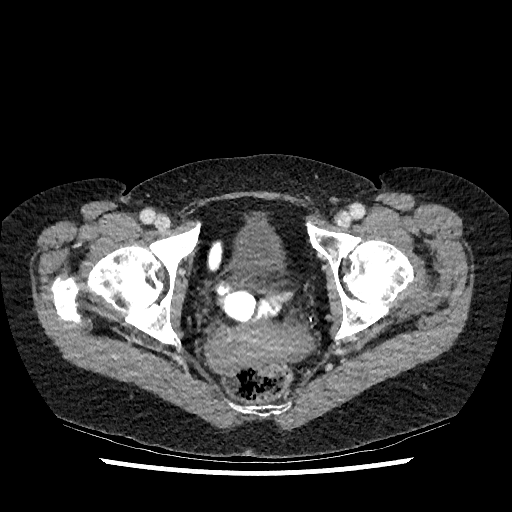

Pelvis | Image size 512x512 | CT image

{
  "urinary_bladder": [
    {"x1": 216, "y1": 211, "x2": 291, "y2": 292}
  ]
}